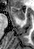

MRI slice | Hippocampus

Anterior hippocampus: bounding box rect(12, 7, 24, 19).